Field of view 360x360 mm; CT scan slice; 512x512 px 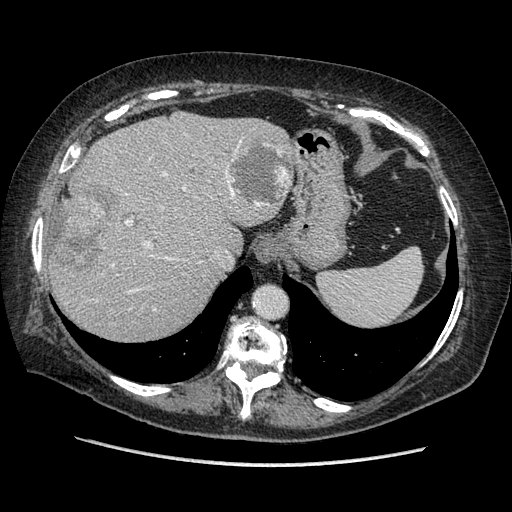 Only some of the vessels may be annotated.
The liver tumor lies within box=[61, 186, 114, 263]. 6 hepatic vessel regions are located at box=[184, 186, 185, 189]; box=[164, 172, 167, 175]; box=[126, 219, 132, 224]; box=[144, 242, 150, 246]; box=[130, 289, 136, 291]; box=[227, 176, 233, 199].